FLAIR MR image.
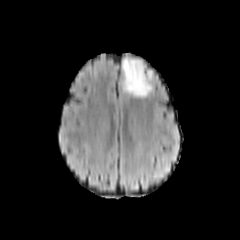
T1-weighted MR image.
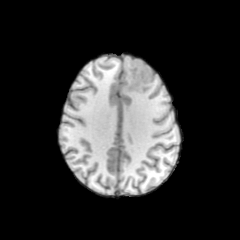
Post-contrast T1-weighted magnetic resonance.
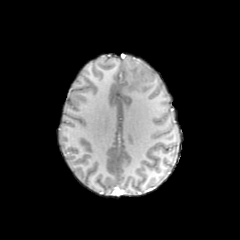
T2-weighted MRI.
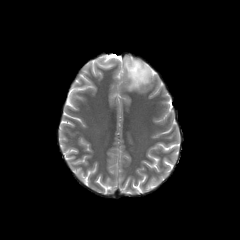
Brain.
<segmentation>
  <non-enhancing_tumor_core>(130, 64, 154, 90)</non-enhancing_tumor_core>
  <edema>(122, 57, 147, 96)</edema>
</segmentation>